FLAIR magnetic resonance.
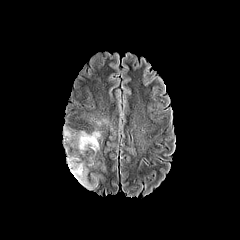
T1-weighted MR image.
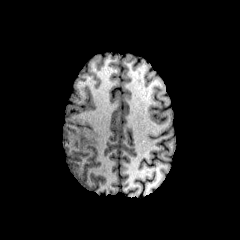
Post-contrast T1-weighted MRI.
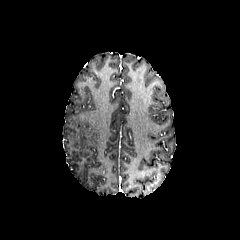
T2-weighted MR image.
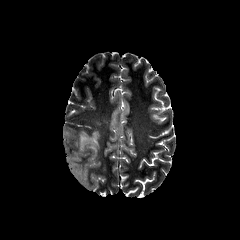
edema: <bbox>63, 128, 100, 155</bbox>, <bbox>67, 156, 87, 187</bbox>